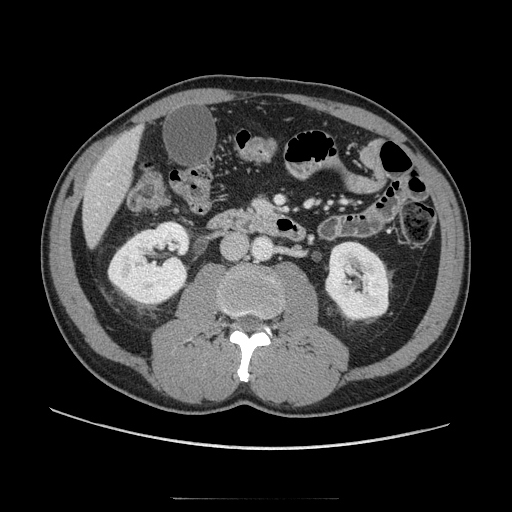 CT, Image size 512x512

Pancreas = region(251, 195, 278, 221).